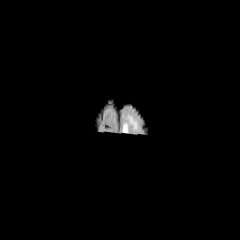
FLAIR MRI.
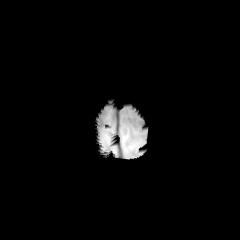
T1-weighted MR.
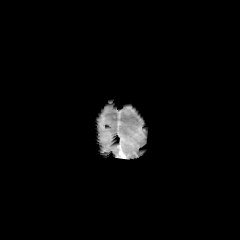
Post-contrast T1-weighted MR image of the same slice.
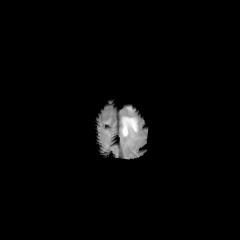
Same slice, T2-weighted MRI.
Brain
<segmentation>
  <edema>region(122, 116, 138, 135)</edema>
</segmentation>